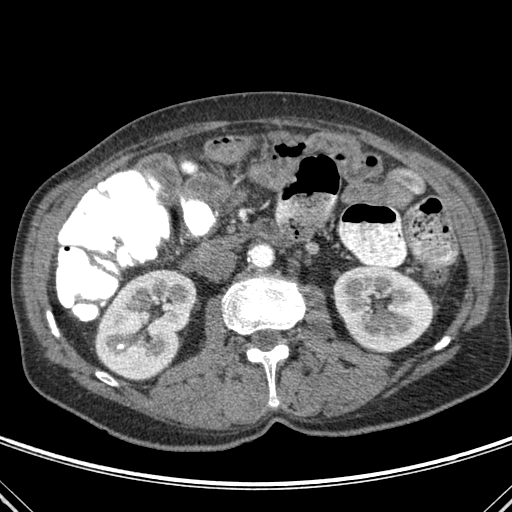

Abdomen | Computed tomography
Segmented structures:
• bone: region(222, 272, 304, 334); region(47, 311, 59, 336); region(434, 337, 449, 349); region(95, 371, 117, 385); region(246, 343, 288, 406)
• kidney: region(96, 274, 195, 378); region(334, 264, 432, 351)